240x240 px. Brain.
FLAIR MR image.
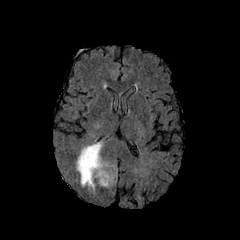
T1-weighted MR image.
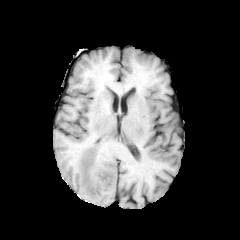
Post-contrast T1-weighted MRI.
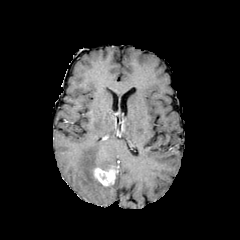
T2-weighted MRI.
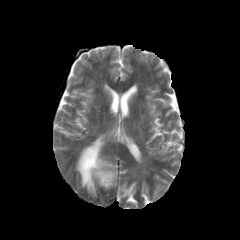
{
  "enhancing_tumor": [
    "(left=93, top=165, right=117, bottom=186)"
  ],
  "edema": [
    "(left=76, top=142, right=108, bottom=190)"
  ]
}